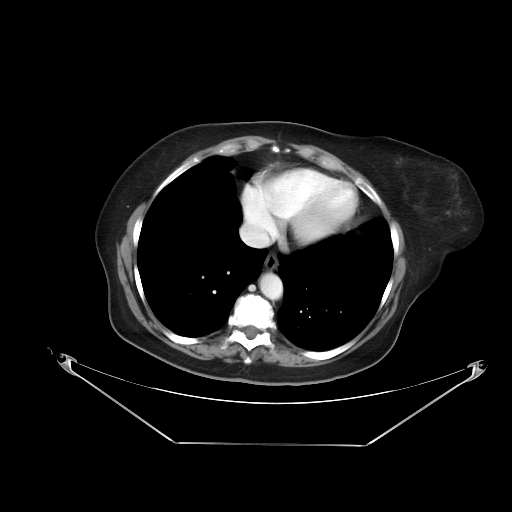
512x512 px; Computed tomography; Liver

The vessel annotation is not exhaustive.
Hepatic vessel: left=242, top=228, right=259, bottom=246.